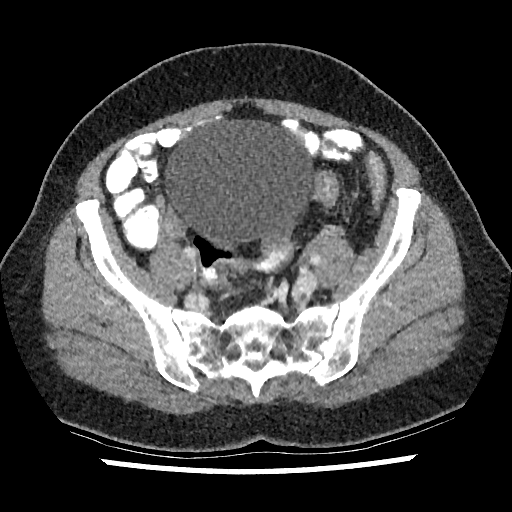

Lower abdomen, CT

Urinary bladder at x1=164 y1=120 x2=316 y2=250.